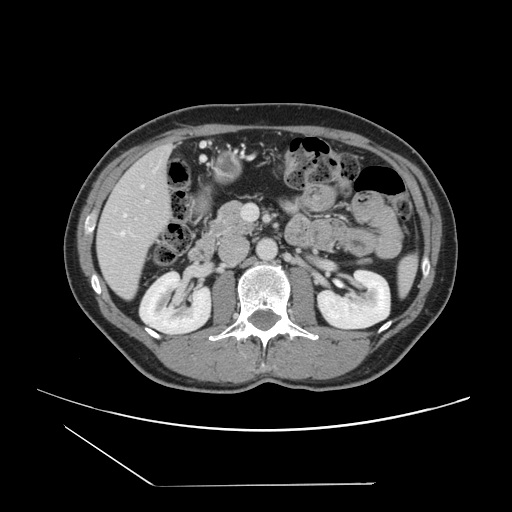 CT slice, Abdomen
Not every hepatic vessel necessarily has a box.
3 hepatic vessel regions appear at x1=153 y1=171 x2=155 y2=172, x1=130 y1=233 x2=132 y2=234, x1=158 y1=162 x2=159 y2=164.